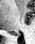

MRI | Hippocampus
Posterior hippocampus = x1=11 y1=33 x2=17 y2=35.